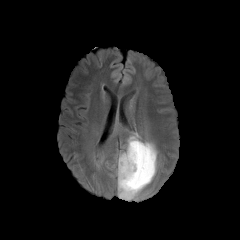
FLAIR MR.
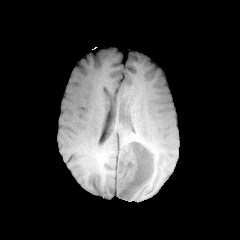
T1-weighted magnetic resonance.
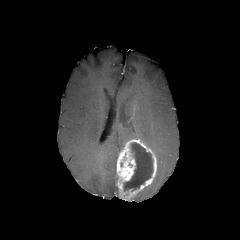
Same slice, post-contrast T1-weighted MR image.
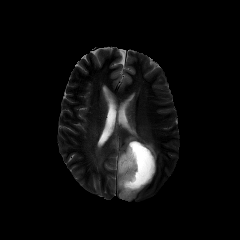
Same slice, T2-weighted MR.
<segmentation>
  <edema>{"x1": 120, "y1": 127, "x2": 158, "y2": 161}</edema>
  <enhancing_tumor>{"x1": 116, "y1": 139, "x2": 156, "y2": 201}</enhancing_tumor>
  <non-enhancing_tumor_core>{"x1": 124, "y1": 143, "x2": 152, "y2": 190}</non-enhancing_tumor_core>
</segmentation>